Head.
FLAIR MR.
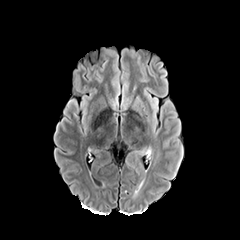
T1-weighted magnetic resonance.
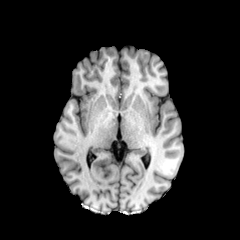
Post-contrast T1-weighted magnetic resonance.
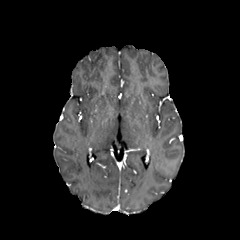
T2-weighted MRI.
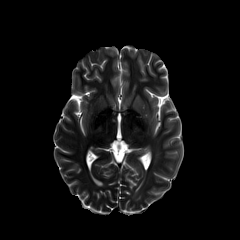
Annotated regions:
• edema: rect(150, 97, 158, 132); rect(133, 99, 139, 112); rect(120, 85, 131, 111)